CT. Slice index 72. Abdomen. 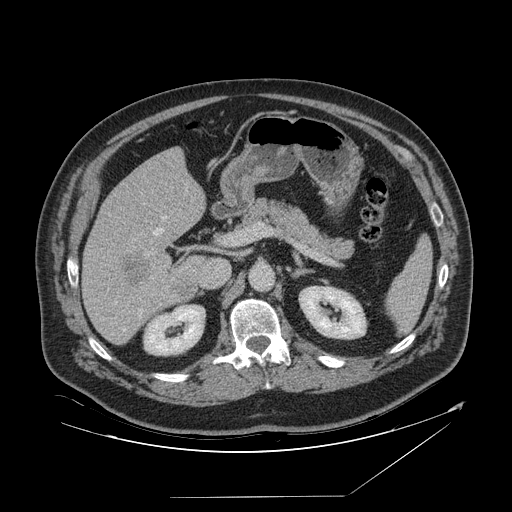

The spleen is at 386:239:431:335.